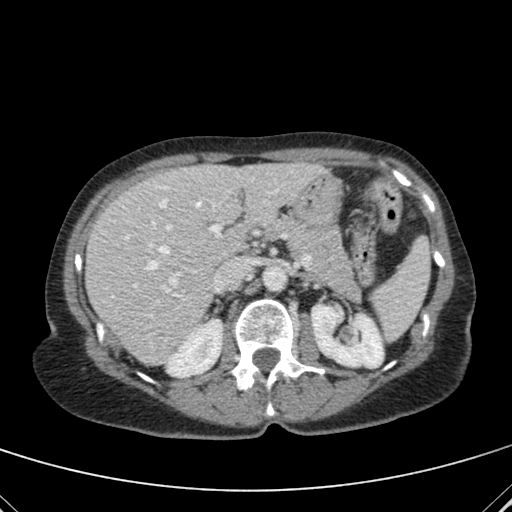
Abdomen; CT scan slice
The liver is at l=86, t=162, r=326, b=364. 2 kidney regions are bounded by l=168, t=320, r=220, b=375; l=312, t=307, r=383, b=365.